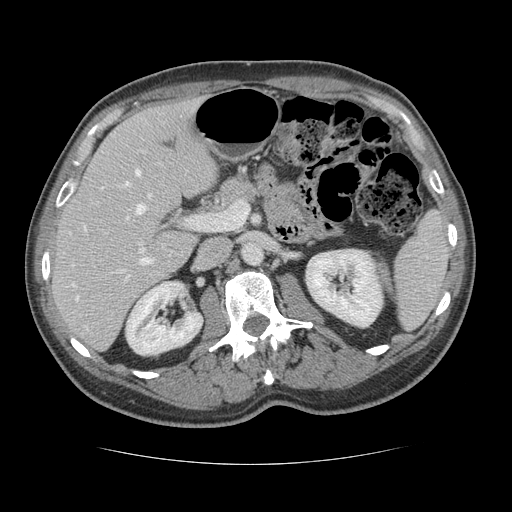
Liver. CT image.

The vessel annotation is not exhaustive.
hepatic_vessel:
  - rect(139, 257, 152, 263)
  - rect(126, 216, 128, 218)
  - rect(101, 186, 103, 188)
  - rect(85, 326, 87, 328)
  - rect(124, 181, 128, 185)
  - rect(125, 275, 128, 279)
  - rect(136, 204, 145, 213)
  - rect(72, 283, 75, 285)
  - rect(118, 270, 124, 271)
  - rect(148, 194, 150, 196)
  - rect(76, 296, 78, 299)
  - rect(139, 247, 144, 252)
  - rect(136, 169, 140, 175)